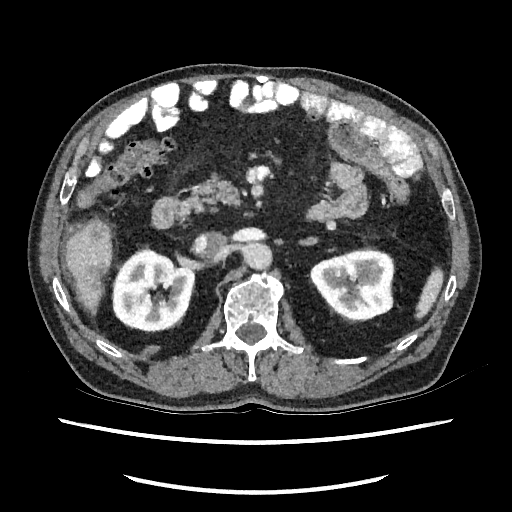
CT | Abdomen
* liver lesion: [x1=92, y1=222, x2=104, y2=238], [x1=89, y1=264, x2=105, y2=282]
* kidney: [x1=112, y1=248, x2=194, y2=331], [x1=310, y1=249, x2=393, y2=320]
* liver: [x1=67, y1=220, x2=111, y2=306]